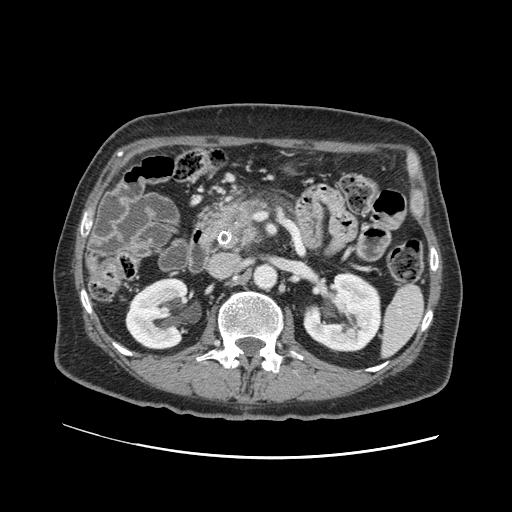

CT; Abdomen

• pancreas: x1=196, y1=193, x2=279, y2=254
• pancreatic tumor: x1=223, y1=209, x2=251, y2=231